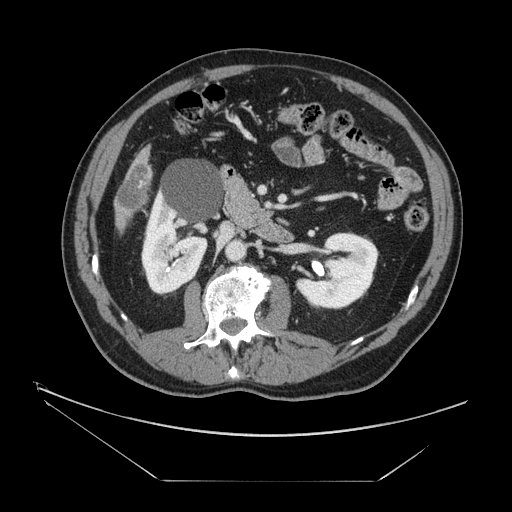
Computed tomography
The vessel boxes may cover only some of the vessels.
<segmentation>
  <liver_tumor>{"x1": 119, "y1": 167, "x2": 150, "y2": 212}</liver_tumor>
</segmentation>